FLAIR MRI.
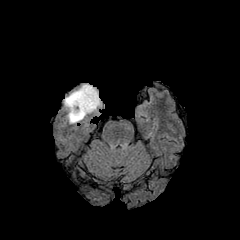
T1-weighted magnetic resonance.
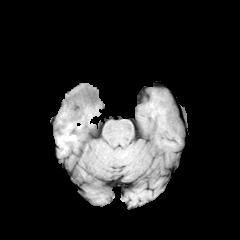
Post-contrast T1-weighted MR.
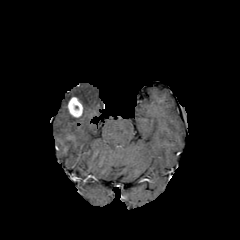
T2-weighted MR.
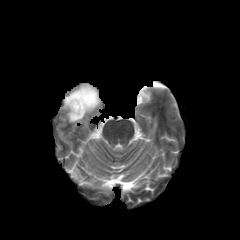
<segmentation>
  <enhancing_tumor>[67,96,82,118]</enhancing_tumor>
  <edema>[63,83,101,123]</edema>
</segmentation>